CT image

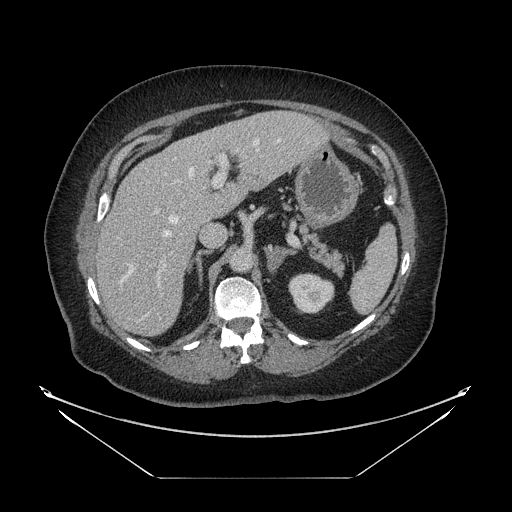
{"pancreas": ["[300, 224, 343, 275]"]}